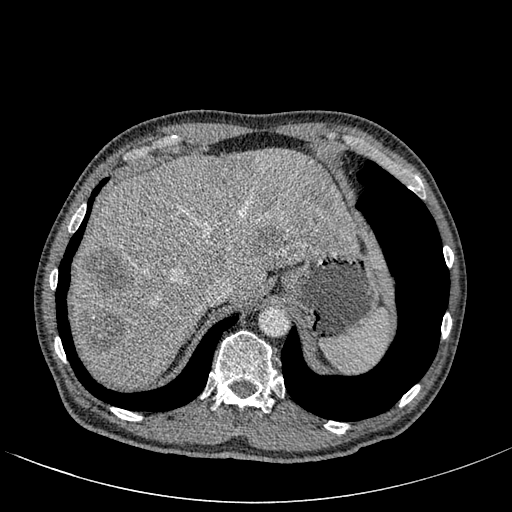 Abdomen | CT slice
Liver — bbox=[72, 148, 357, 388].
Liver lesion — bbox=[85, 245, 131, 295]; bbox=[208, 160, 233, 184]; bbox=[245, 158, 254, 169]; bbox=[254, 228, 282, 256]; bbox=[78, 309, 125, 353]; bbox=[313, 192, 331, 210]; bbox=[109, 218, 115, 226]; bbox=[216, 247, 223, 258].